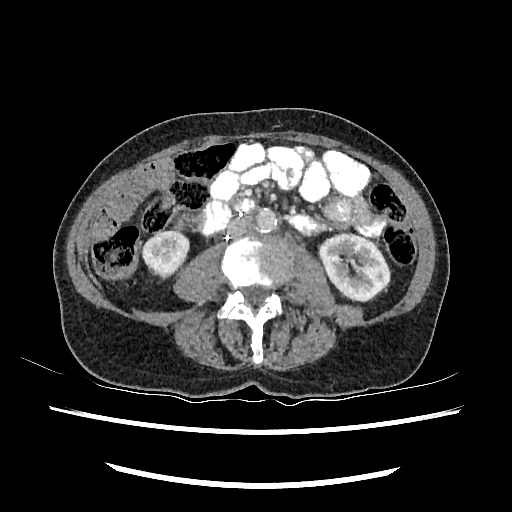
CT scan slice | Abdomen
{"kidney": ["left=143, top=231, right=188, bottom=273", "left=320, top=233, right=389, bottom=300"]}